Computed tomography. Slice 34/97. 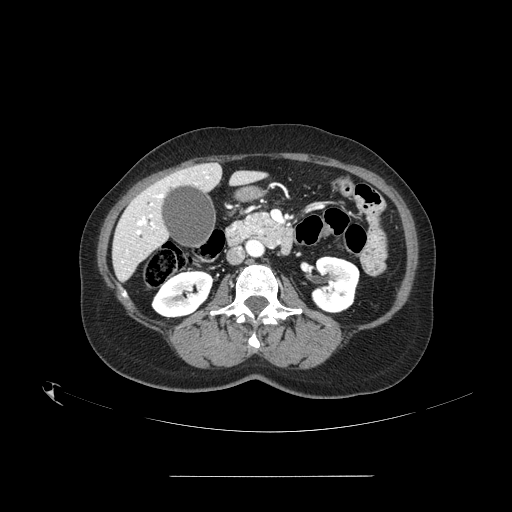
The pancreas lies within box=[238, 213, 282, 247].